Computed tomography
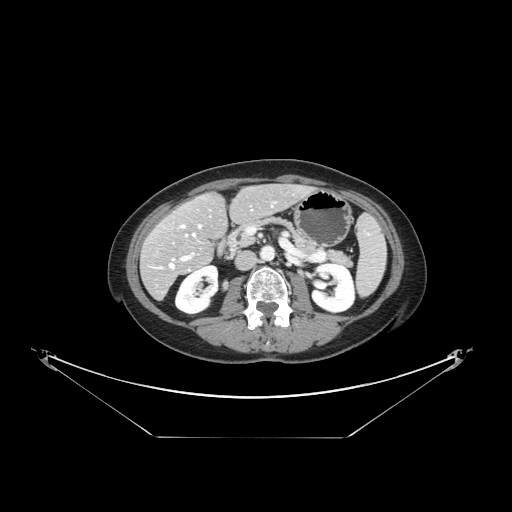 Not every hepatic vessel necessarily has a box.
hepatic vessel: 198 225 200 227, 182 225 184 227, 182 257 187 259